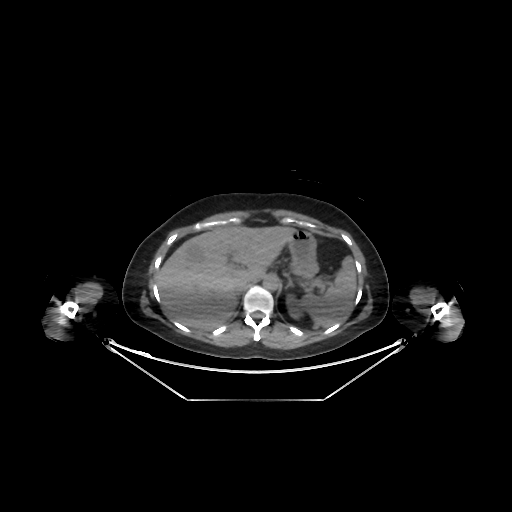 CT; 512x512
The liver is bounded by 154, 224, 293, 342. The kidney is at 287, 294, 301, 318.